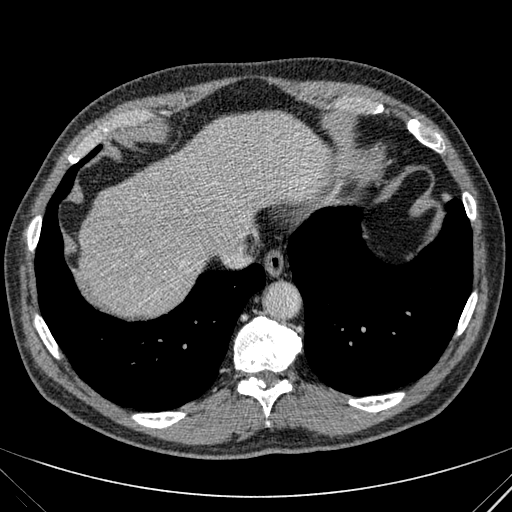

CT slice.
The liver lies within (x1=79, y1=111, x2=329, y2=315).